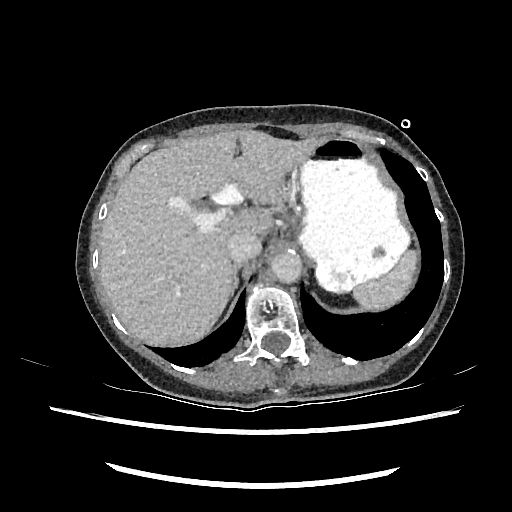

Abdomen; CT slice
<segmentation>
  <liver>region(100, 130, 320, 345)</liver>
</segmentation>